CT slice, Slice 341 of 841, Image size 512x512
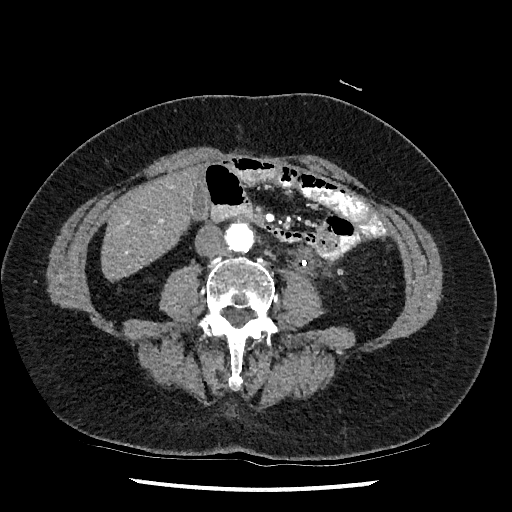
Liver at box(101, 166, 198, 279).